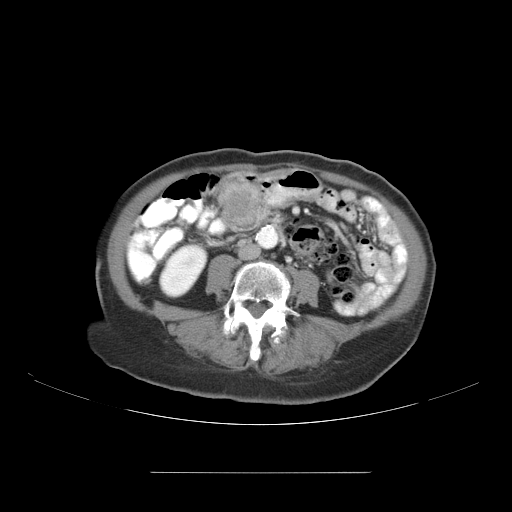
Computed tomography

The colon tumor lies within [217, 169, 322, 226].